FLAIR MR.
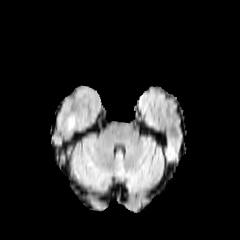
T1-weighted magnetic resonance.
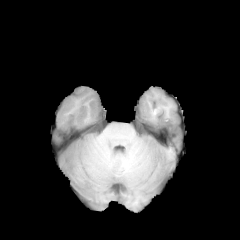
Post-contrast T1-weighted MR image.
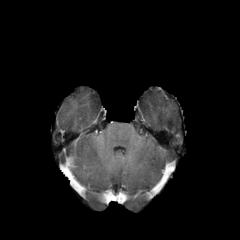
T2-weighted magnetic resonance.
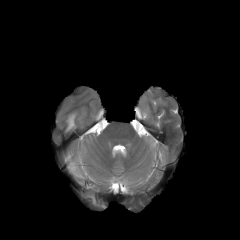
240x240. Brain.
* edema: (x1=67, y1=114, x2=75, y2=129)